512x512; Slice index 223; CT slice 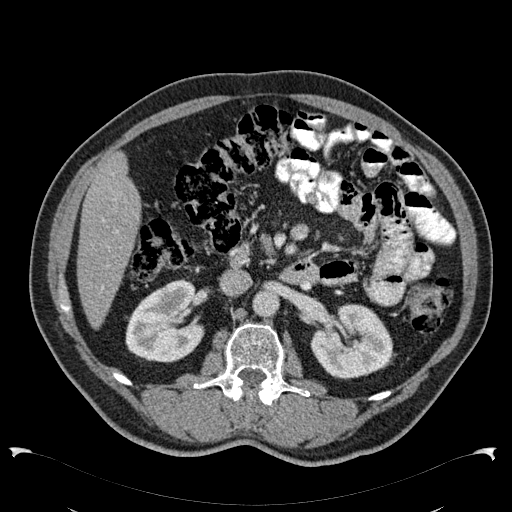

Annotated regions:
* liver: bbox(77, 152, 141, 328)
* kidney: bbox(126, 280, 208, 361); bbox(311, 304, 392, 378)